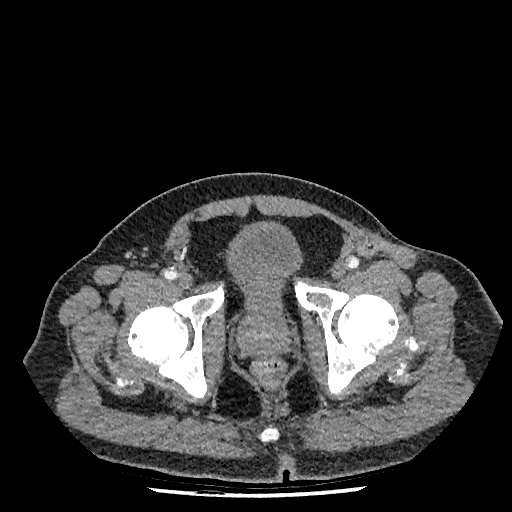 Image size 512x512; CT slice
<segmentation>
  <urinary_bladder>left=225, top=225, right=303, bottom=319</urinary_bladder>
</segmentation>